512x512 px. CT scan slice. Slice 131/537.
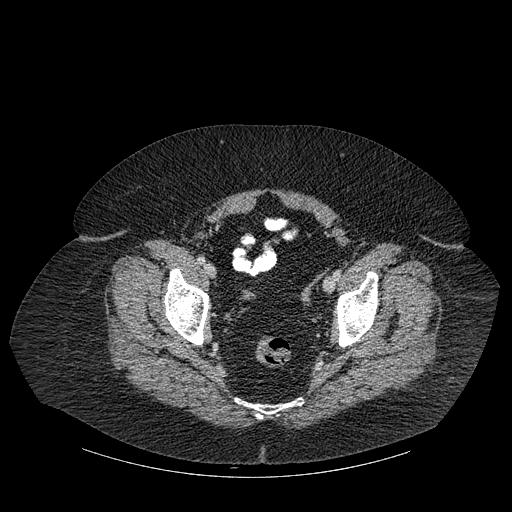

3 bone regions are located at box(164, 268, 208, 344); box(337, 271, 377, 346); box(235, 398, 303, 418).